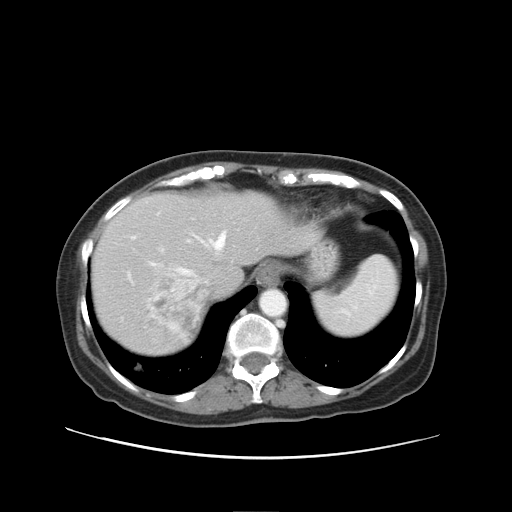

Image size 512x512 | CT slice | Abdomen

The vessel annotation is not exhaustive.
Hepatic vessel at 150:262:158:266, 132:237:135:239, 187:233:225:250, 128:273:132:283, 206:282:208:283.
Liver tumor at 149:265:202:341.